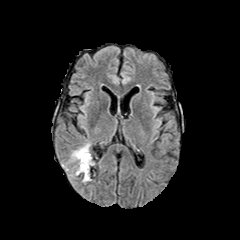
FLAIR MR.
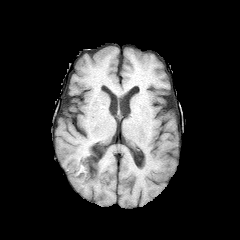
T1-weighted MR image.
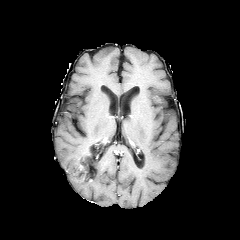
Post-contrast T1-weighted MRI of the same slice.
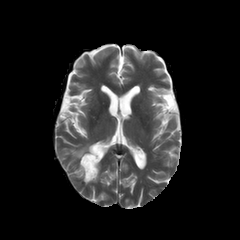
T2-weighted magnetic resonance of the same slice.
<segmentation>
  <non-enhancing_tumor_core>(79, 149, 95, 175)</non-enhancing_tumor_core>
  <edema>(63, 143, 92, 181)</edema>
</segmentation>